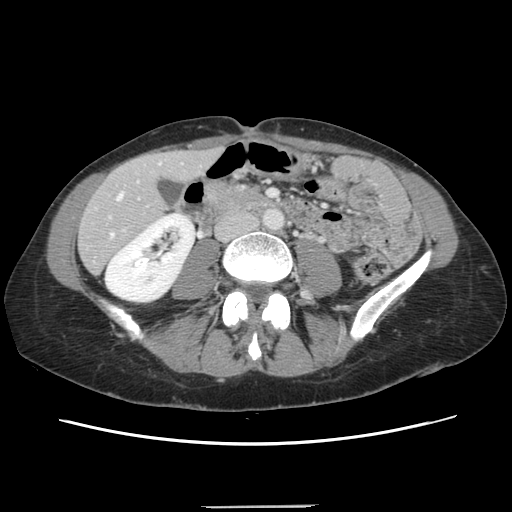

CT
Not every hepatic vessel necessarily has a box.
2 hepatic vessel regions appear at left=116, top=193, right=122, bottom=199; left=110, top=232, right=113, bottom=236.